Slice 91/756. Lower abdomen. CT scan slice.
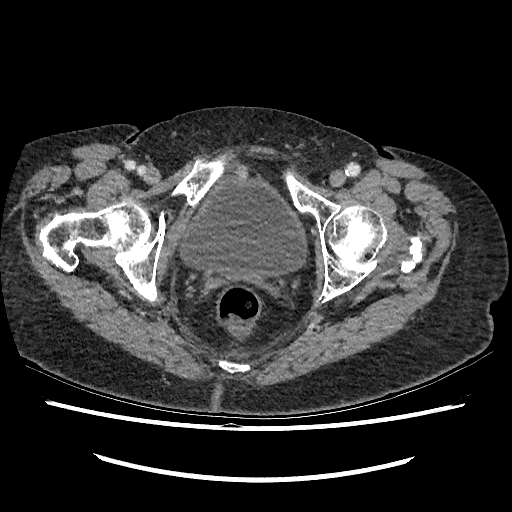
urinary bladder: region(177, 176, 307, 288)